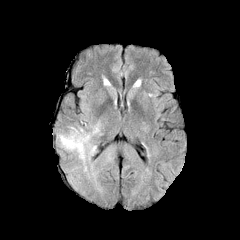
FLAIR magnetic resonance.
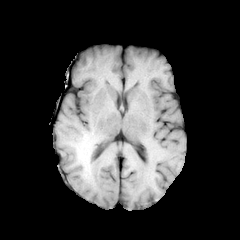
T1-weighted MR image of the same slice.
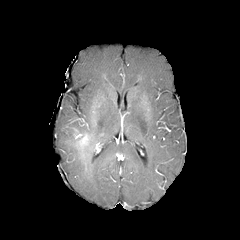
Post-contrast T1-weighted MR of the same slice.
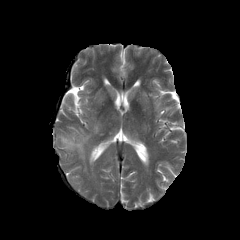
T2-weighted magnetic resonance of the same slice.
Brain
{
  "non-enhancing_tumor_core": [
    "73,128,96,159"
  ],
  "edema": [
    "57,126,96,171",
    "92,122,101,136"
  ]
}